Abdomen | Computed tomography | Field of view 385x385 mm 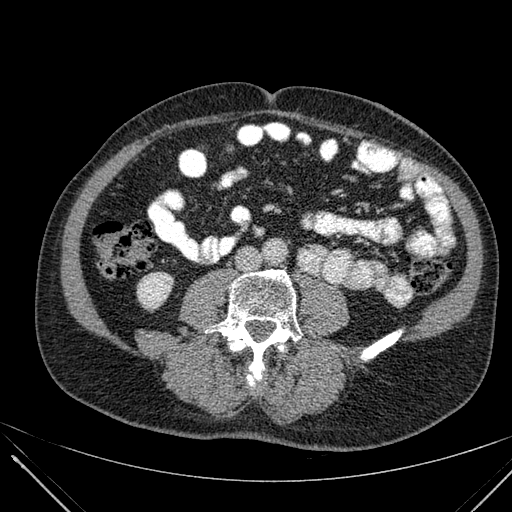

Segmented structures:
* kidney: (x1=137, y1=272, x2=172, y2=308)